Liver | CT slice | 512x512 px
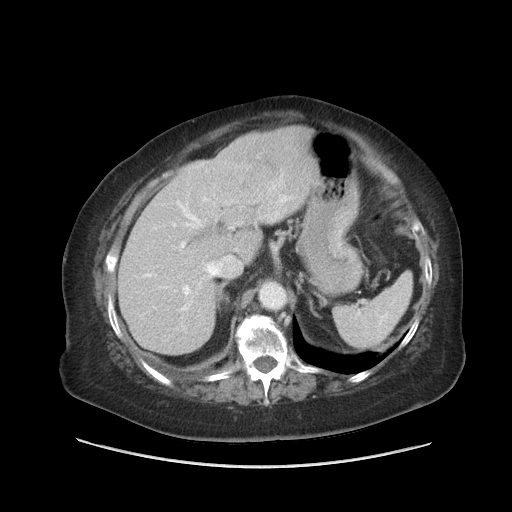 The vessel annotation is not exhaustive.
Segmented structures:
- hepatic vessel: box(166, 225, 167, 226); box(223, 199, 233, 203); box(190, 225, 198, 229); box(210, 185, 219, 205); box(171, 225, 176, 227)
- liver tumor: box(231, 155, 280, 215)